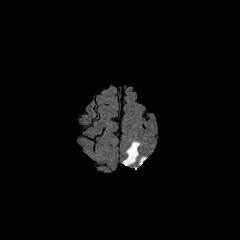
FLAIR MR.
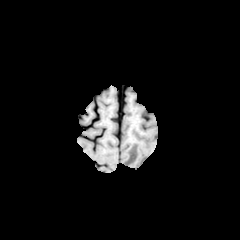
T1-weighted magnetic resonance.
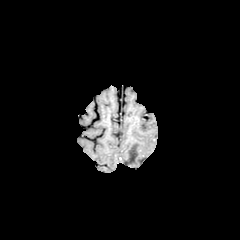
Post-contrast T1-weighted MRI of the same slice.
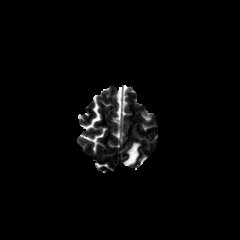
T2-weighted MR image.
• edema: <box>123,141,140,165</box>